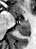

36x49 | MR image
Anterior hippocampus — left=13, top=15, right=15, bottom=16.
Posterior hippocampus — left=15, top=22, right=29, bottom=36.